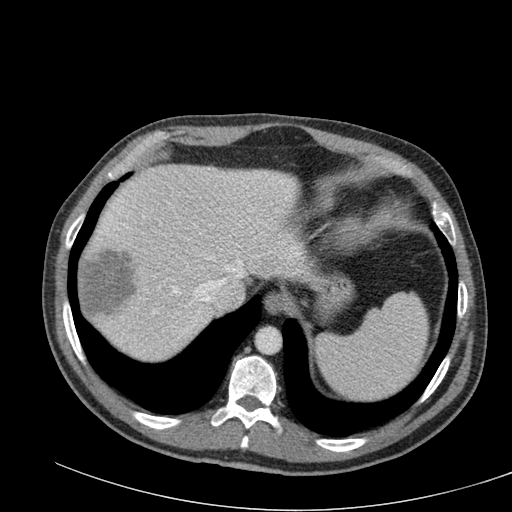

512x512 px, CT scan slice

Hepatic lesion: box=[77, 248, 136, 316].
Liver: box=[85, 165, 304, 360].